CT scan slice
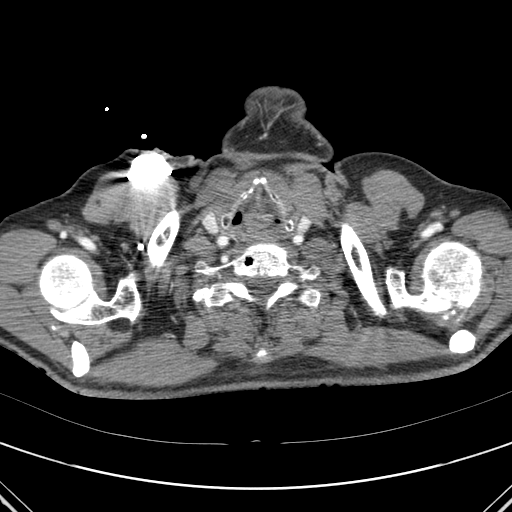

9 bone regions are located at (193,281,253,306), (449,330,475,353), (39,254,140,324), (422,223,441,237), (198,244,321,308), (147,209,179,271), (71,341,89,376), (386,242,481,312), (341,223,386,316).